Field of view 471x471 mm. CT scan slice. 512x512 px. 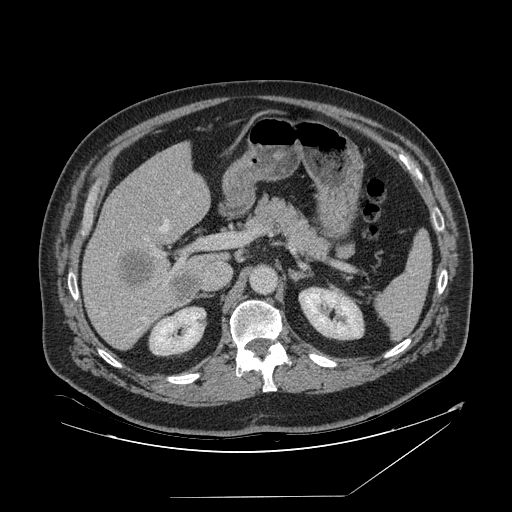
Annotated regions:
* spleen: (376,234,431,340)